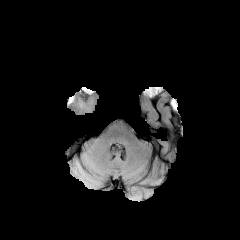
FLAIR MR.
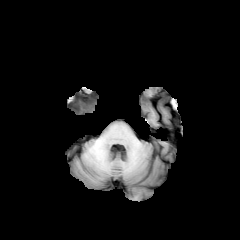
Same slice, T1-weighted MRI.
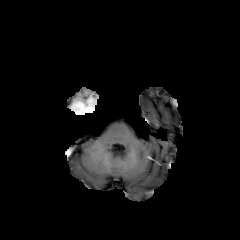
Post-contrast T1-weighted MRI.
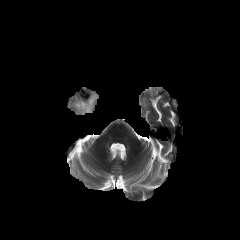
T2-weighted MR image of the same slice.
The non-enhancing tumor core lies within (69, 97, 92, 113). The enhancing tumor is at (73, 96, 95, 108).